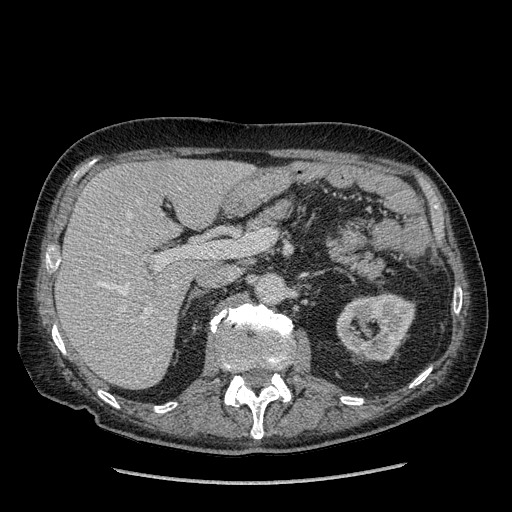
CT

<segmentation>
  <kidney>region(336, 293, 414, 360)</kidney>
  <liver>region(55, 158, 256, 388)</liver>
</segmentation>